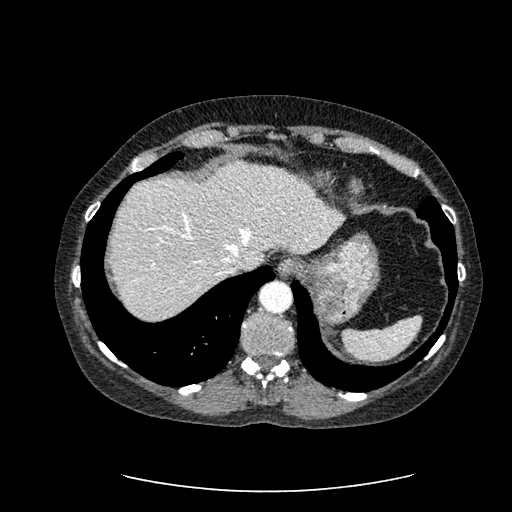

Computed tomography
liver: rect(112, 162, 343, 321)